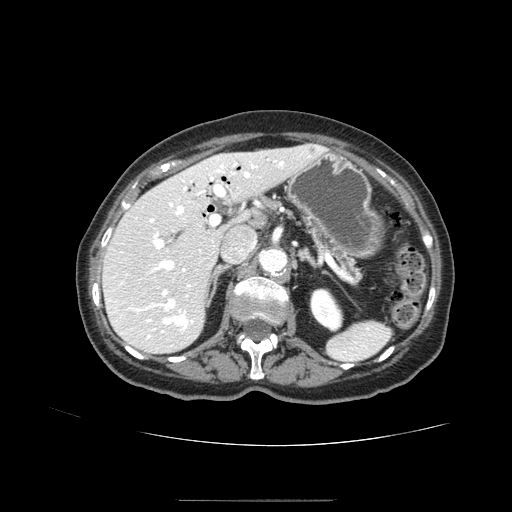
Abdomen, Computed tomography
Pancreas = region(310, 218, 353, 272).